CT scan slice; Liver; Slice 112 of 188
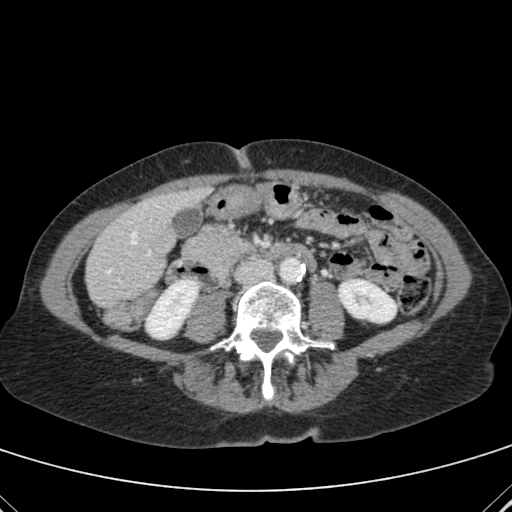
The hepatic lesion is at (x1=155, y1=234, x2=171, y2=249). 2 kidney regions are located at (x1=339, y1=280, x2=395, y2=322), (x1=146, y1=280, x2=197, y2=338). The liver lies within (x1=86, y1=187, x2=204, y2=307).